Brain.
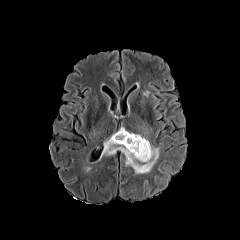
FLAIR MR image.
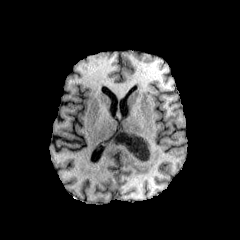
Same slice, T1-weighted magnetic resonance.
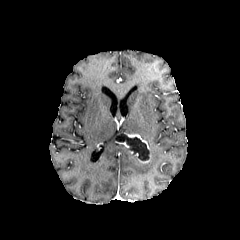
Post-contrast T1-weighted MRI of the same slice.
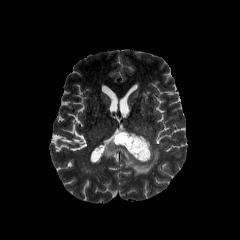
Same slice, T2-weighted MR.
The non-enhancing tumor core appears at box=[114, 131, 149, 161]. The enhancing tumor appears at box=[124, 132, 150, 150]. The edema lies within box=[102, 136, 160, 174].